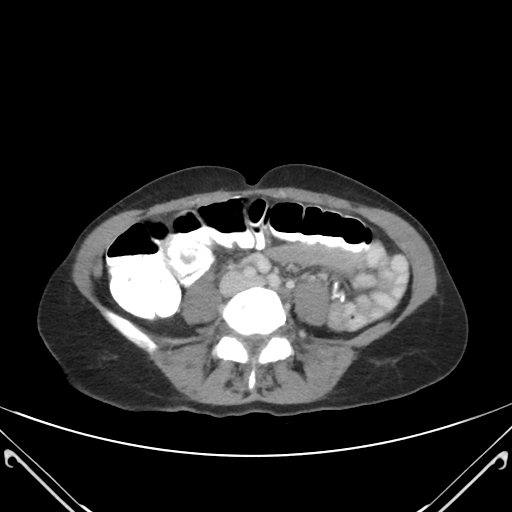

512x512 px | CT image
• colon tumor: x1=178, y1=249, x2=196, y2=265